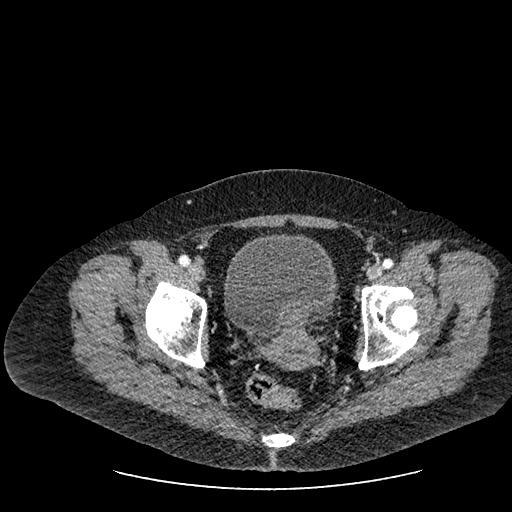
Computed tomography
The urinary bladder appears at x1=225, y1=233, x2=336, y2=337.